FLAIR MR.
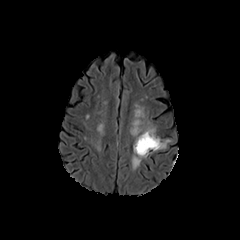
T1-weighted magnetic resonance.
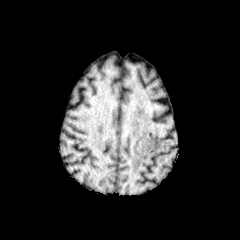
Post-contrast T1-weighted MR.
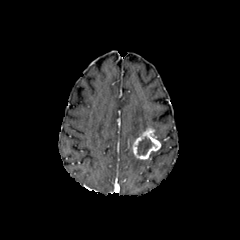
T2-weighted MR image.
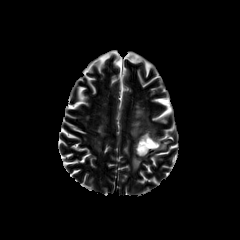
Brain
<segmentation>
  <edema>131,154,142,171; 159,139,170,149; 130,104,155,137</edema>
  <non-enhancing_tumor_core>135,134,152,155</non-enhancing_tumor_core>
  <enhancing_tumor>133,126,161,159</enhancing_tumor>
</segmentation>